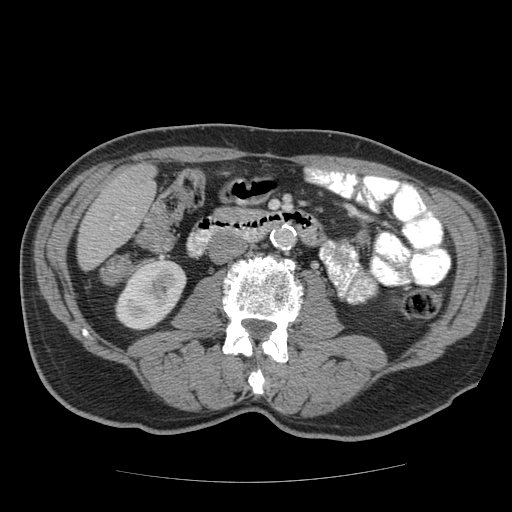
CT
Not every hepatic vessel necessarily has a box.
• hepatic vessel: [116,216,117,217]